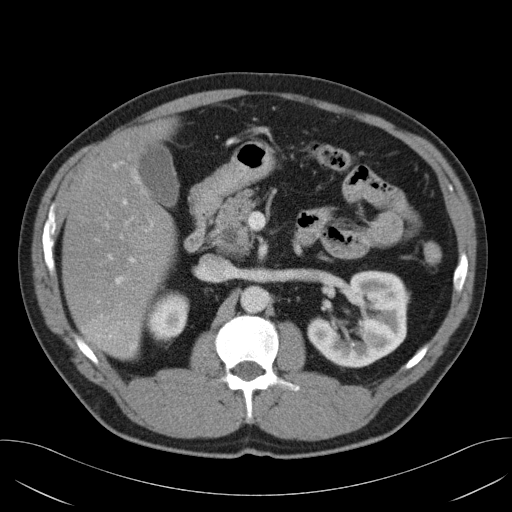 CT image | Abdomen

pancreas:
  - bbox=[206, 189, 258, 259]
pancreatic_tumor:
  - bbox=[220, 226, 239, 246]